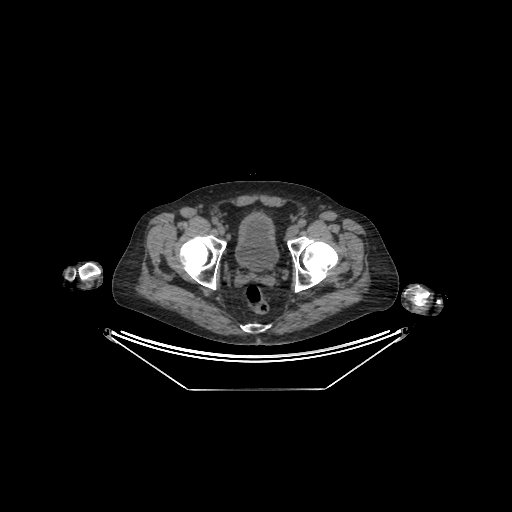 Pelvis. CT slice.
Urinary bladder = {"x1": 235, "y1": 211, "x2": 278, "y2": 272}.